512x512 px, CT
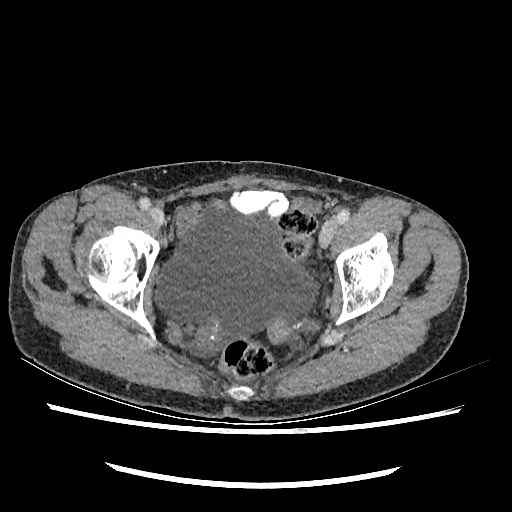 The urinary bladder is located at left=157, top=201, right=317, bottom=342.